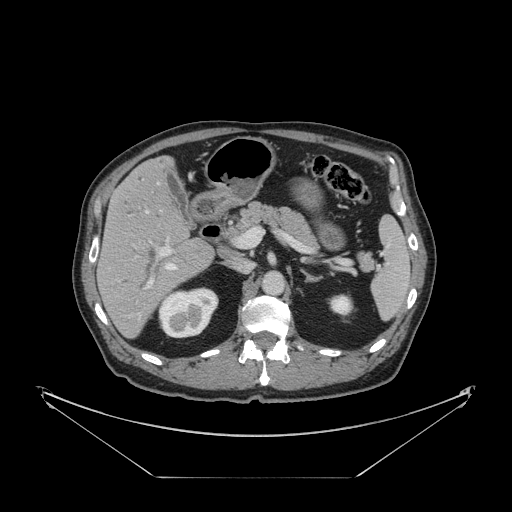
Abdomen | Image size 512x512 | CT scan slice
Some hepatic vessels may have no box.
Segmented structures:
• hepatic vessel: 157,183,158,184; 138,314,139,319; 165,263,175,269; 145,210,148,213; 236,227,263,247; 144,279,152,288; 157,238,173,256